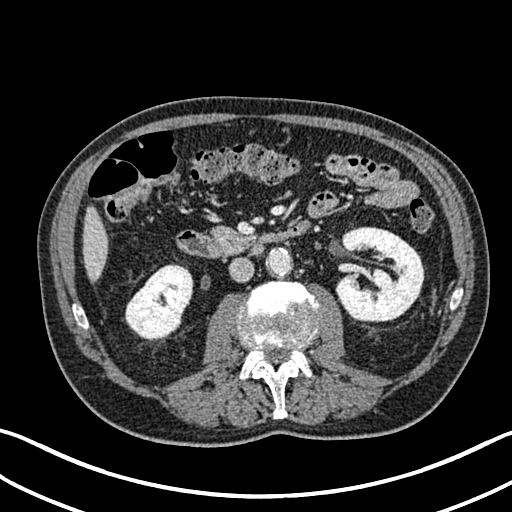

CT slice. Liver. The liver is at <box>84,207,107,282</box>. 2 kidney regions appear at <box>126,265,192,338</box>, <box>336,228,423,320</box>.